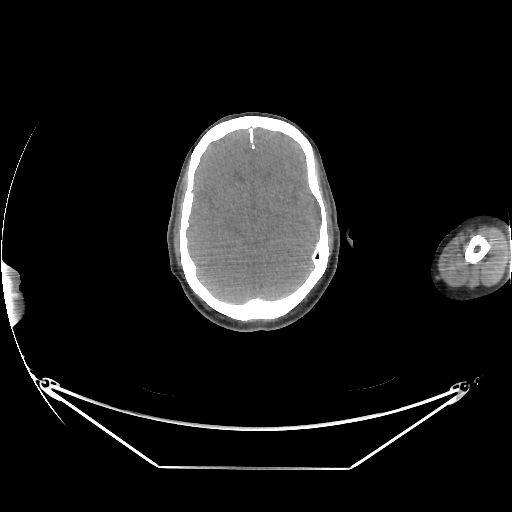
Head | Image size 512x512 | CT slice
<segmentation>
  <brain>[186,128,321,304]</brain>
</segmentation>